Image size 512x512 | CT image | Slice 193 of 245 | Image width 386 mm
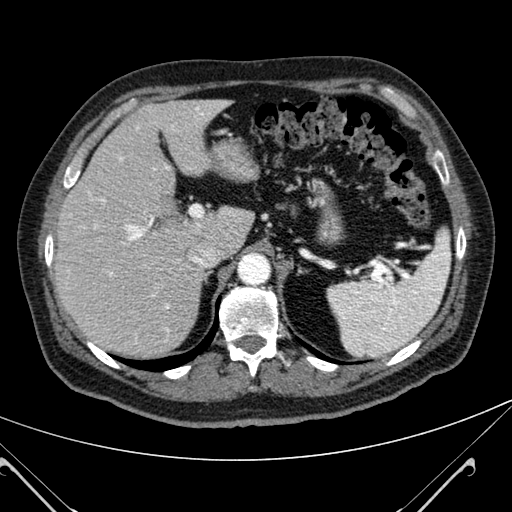
* liver: region(53, 97, 249, 358)